Slice 56 of 89, Computed tomography, Abdomen 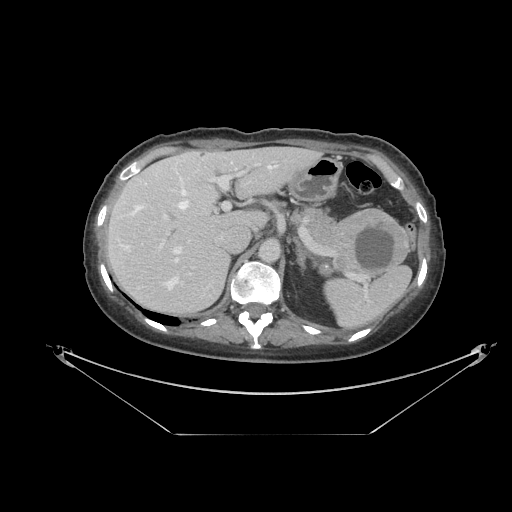 Pancreas — box(294, 207, 367, 275).
Pancreatic tumor — box(335, 208, 406, 274).